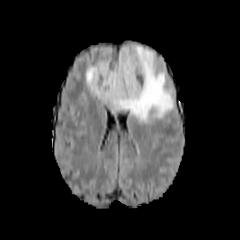
FLAIR MR.
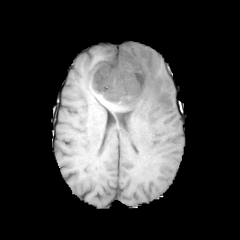
Same slice, T1-weighted magnetic resonance.
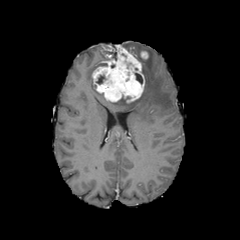
Post-contrast T1-weighted MRI.
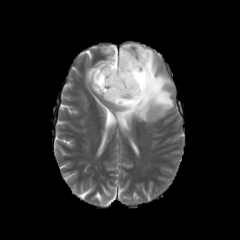
Same slice, T2-weighted MR.
Brain. 240x240 px.
2 edema regions are located at (left=109, top=44, right=173, bottom=122), (left=86, top=65, right=96, bottom=90). 3 non-enhancing tumor core regions are bounded by (left=96, top=74, right=106, bottom=84), (left=106, top=51, right=116, bottom=60), (left=134, top=73, right=142, bottom=83). The enhancing tumor is located at (left=92, top=46, right=144, bottom=103).